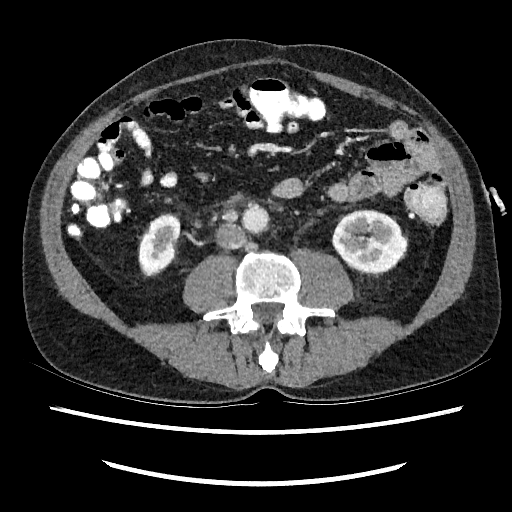
CT image
Kidney: bounding box left=333, top=211, right=406, bottom=271; left=140, top=216, right=179, bottom=274.